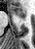 MR image; Image size 35x49
The anterior hippocampus appears at l=9, t=5, r=25, b=18.